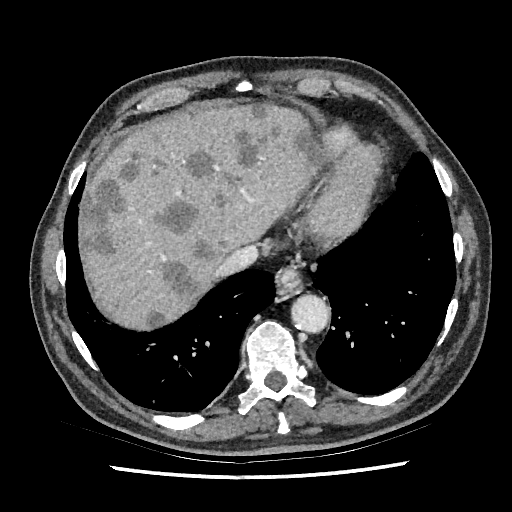

512x512 px; CT image

<segmentation partial="true">
  <focal_liver_lesion shown="15" total="16"><bbox>151, 133, 160, 142</bbox>, <bbox>210, 188, 225, 208</bbox>, <bbox>236, 131, 260, 168</bbox>, <bbox>193, 241, 216, 259</bbox>, <bbox>161, 259, 203, 303</bbox>, <bbox>154, 200, 201, 232</bbox>, <bbox>251, 104, 266, 118</bbox>, <bbox>266, 129, 278, 139</bbox>, <bbox>186, 149, 214, 178</bbox>, <bbox>121, 150, 140, 181</bbox>, <bbox>294, 127, 317, 170</bbox>, <bbox>146, 312, 162, 327</bbox>, <bbox>81, 178, 123, 254</bbox>, <bbox>278, 141, 287, 150</bbox>, <bbox>218, 238, 227, 246</bbox></focal_liver_lesion>
  <liver><bbox>81, 104, 315, 328</bbox></liver>
</segmentation>